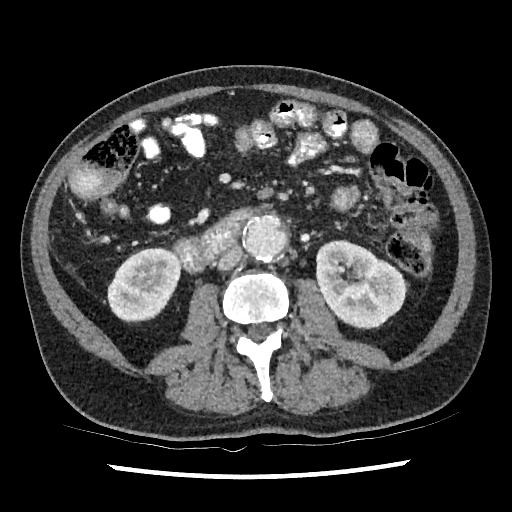
Abdomen; CT slice; 512x512
2 kidney regions are bounded by (left=316, top=241, right=405, bottom=327), (left=108, top=249, right=181, bottom=320).